Image width 240 mm | Slice 94/155 | Brain | 240x240
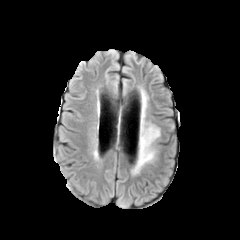
FLAIR MR.
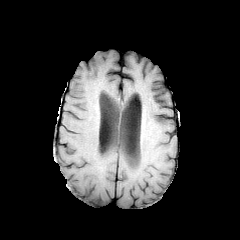
Same slice, T1-weighted MR.
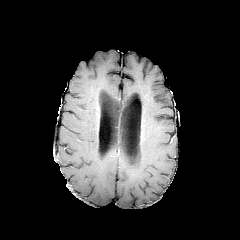
Post-contrast T1-weighted MRI.
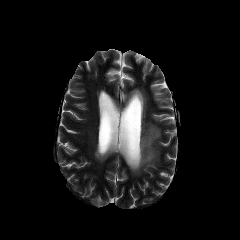
Same slice, T2-weighted MRI.
{"edema": ["box(140, 92, 147, 106)", "box(135, 112, 159, 171)"]}